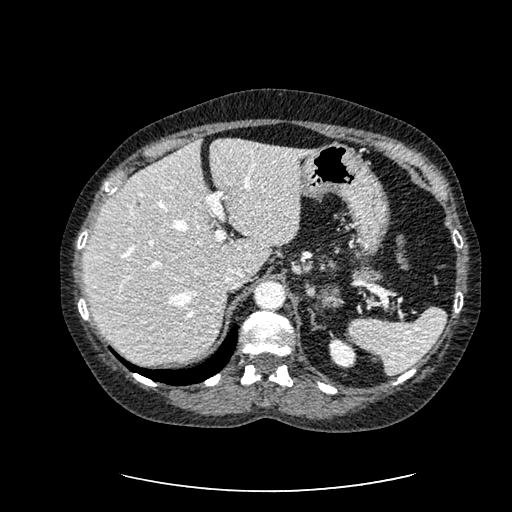 CT image
liver: bbox(83, 139, 315, 364) | kidney: bbox(330, 339, 354, 366)